Computed tomography. Slice 174 of 212.

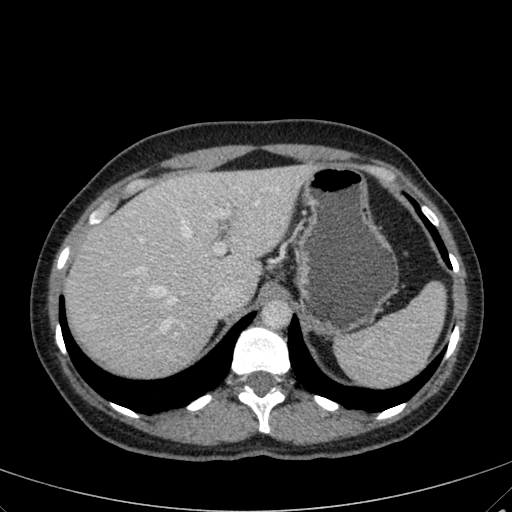

Liver at 64:164:318:375.